Slice index 108 | Brain
FLAIR MR image.
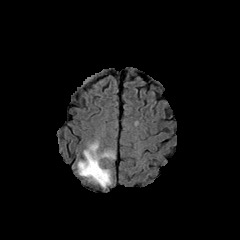
T1-weighted MR.
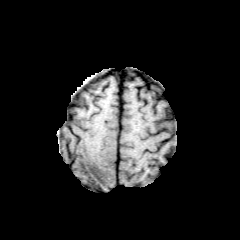
Post-contrast T1-weighted magnetic resonance.
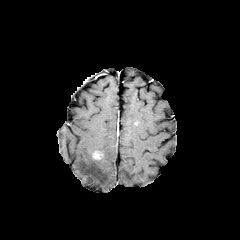
T2-weighted magnetic resonance.
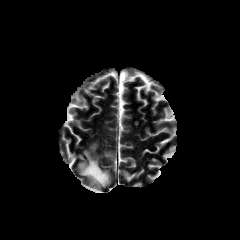
<segmentation>
  <edema>l=77, t=141, r=115, b=188</edema>
  <enhancing_tumor>l=93, t=152, r=102, b=159</enhancing_tumor>
</segmentation>